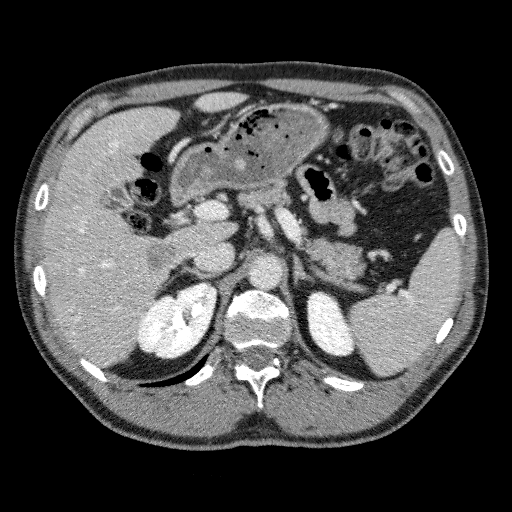 Image size 512x512, CT

{"kidney": ["308:292:352:354", "137:283:215:357"], "liver": ["194:92:249:111", "39:106:238:366"], "focal_liver_lesion": ["122:158:136:169", "133:138:145:146", "146:239:180:272"]}